Computed tomography; Liver; Slice 323 of 751
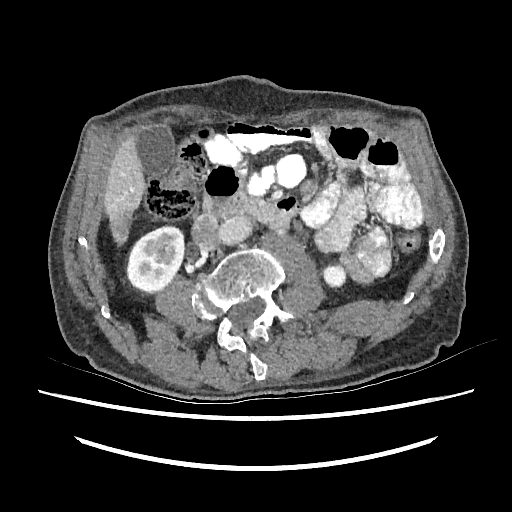

The focal liver lesion is at [x1=114, y1=209, x2=130, y2=240]. 2 liver regions are located at [x1=104, y1=137, x2=144, y2=234], [x1=114, y1=235, x2=126, y2=244]. 2 kidney regions are bounded by [x1=324, y1=266, x2=344, y2=285], [x1=128, y1=227, x2=183, y2=291].